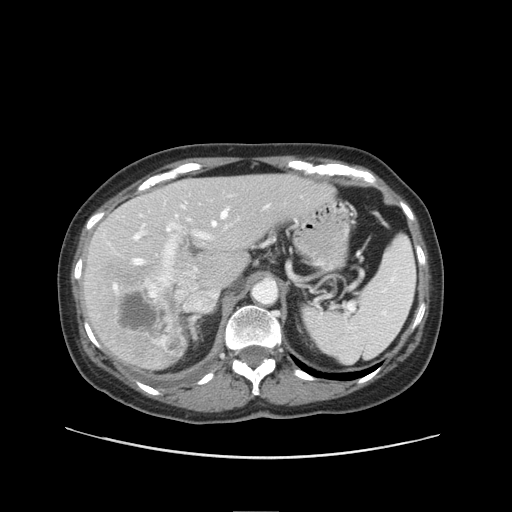
CT
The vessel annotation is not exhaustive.
<segmentation>
  <liver_tumor><bbox>102, 262, 184, 355</bbox></liver_tumor>
  <hepatic_vessel><bbox>160, 213, 181, 285</bbox>, <bbox>212, 222, 216, 226</bbox>, <bbox>134, 225, 145, 239</bbox>, <bbox>181, 203, 186, 208</bbox>, <bbox>134, 259, 142, 264</bbox>, <bbox>179, 266, 197, 283</bbox>, <bbox>221, 209, 228, 218</bbox>, <bbox>265, 205, 268, 208</bbox>, <bbox>193, 231, 210, 239</bbox></hepatic_vessel>
</segmentation>